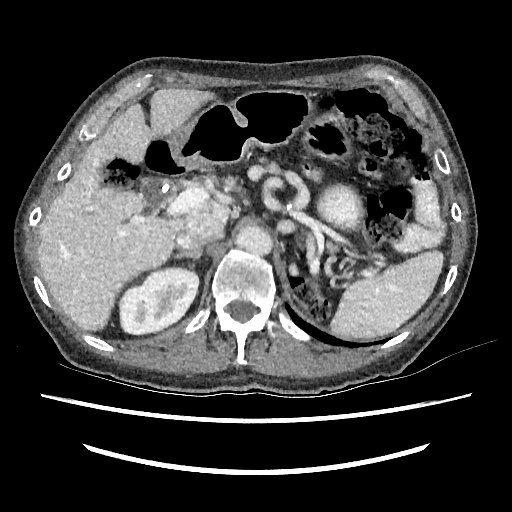
512x512 px. Computed tomography.
kidney: 120 269 198 334 | liver: 38 89 211 330